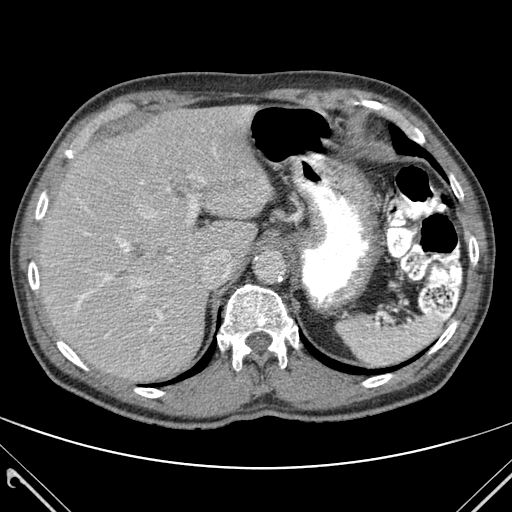 Abdomen | CT scan slice
Segmented structures:
* bone: {"x1": 430, "y1": 322, "x2": 456, "y2": 352}, {"x1": 36, "y1": 192, "x2": 47, "y2": 220}, {"x1": 363, "y1": 374, "x2": 391, "y2": 387}, {"x1": 413, "y1": 129, "x2": 424, "y2": 142}, {"x1": 28, "y1": 262, "x2": 38, "y2": 289}, {"x1": 135, "y1": 388, "x2": 163, "y2": 397}, {"x1": 469, "y1": 237, "x2": 478, "y2": 263}, {"x1": 450, "y1": 176, "x2": 463, "y2": 197}, {"x1": 217, "y1": 285, "x2": 298, "y2": 369}, {"x1": 57, "y1": 341, "x2": 86, "y2": 369}
* lung: {"x1": 178, "y1": 343, "x2": 214, "y2": 379}, {"x1": 389, "y1": 125, "x2": 443, "y2": 175}, {"x1": 301, "y1": 335, "x2": 388, "y2": 373}
* liver: {"x1": 40, "y1": 105, "x2": 273, "y2": 382}